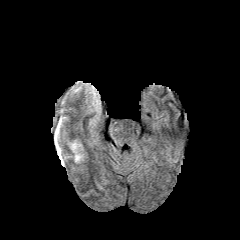
FLAIR magnetic resonance.
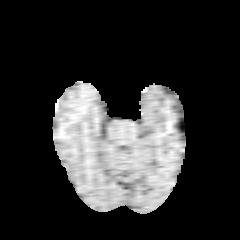
T1-weighted magnetic resonance.
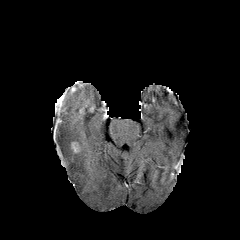
Post-contrast T1-weighted magnetic resonance.
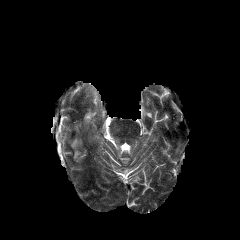
T2-weighted MR image.
2 edema regions are bounded by (68, 139, 84, 162), (59, 146, 67, 161).